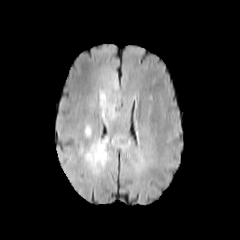
FLAIR MR image.
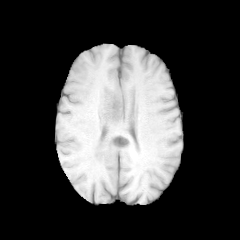
T1-weighted MRI.
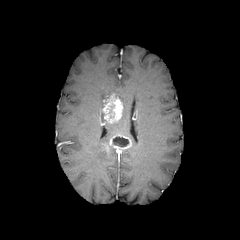
Post-contrast T1-weighted MRI of the same slice.
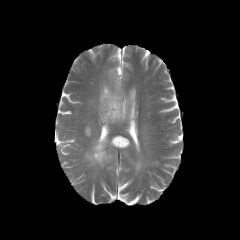
T2-weighted magnetic resonance.
{"edema": ["l=99, t=90, r=124, b=125", "l=84, t=137, r=111, b=173", "l=84, t=126, r=91, b=136"], "non-enhancing_tumor_core": ["l=113, t=136, r=129, b=147"], "enhancing_tumor": ["l=102, t=92, r=123, b=123", "l=106, t=134, r=132, b=149"]}